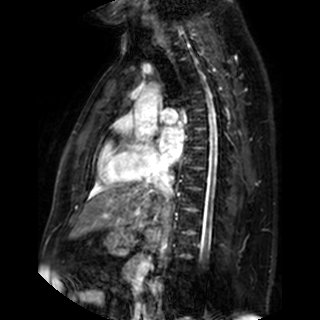 Heart, MR image, 320x320
left atrium: bbox=[158, 127, 183, 164]